Slice 52/407. CT scan slice. Pelvis.
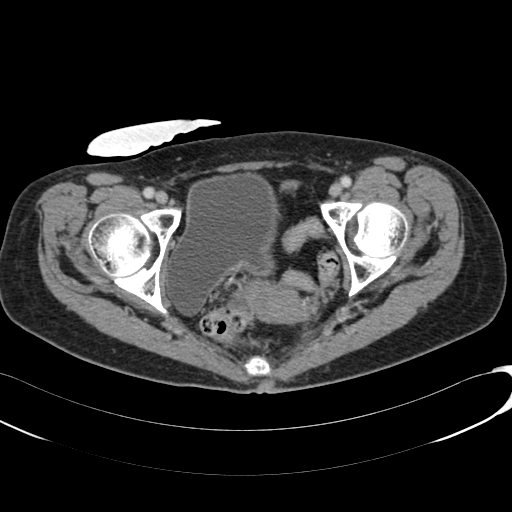

Segmented structures:
- urinary bladder: l=164, t=172, r=281, b=315